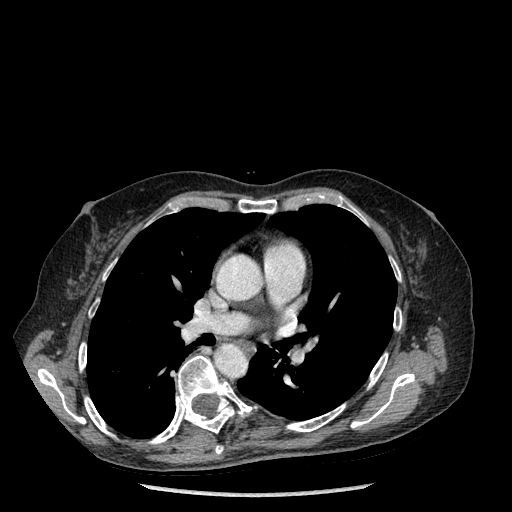 Thorax | CT image
Bone — bbox(390, 257, 401, 281); bbox(286, 404, 345, 431); bbox(37, 368, 85, 423); bbox(215, 445, 223, 454); bbox(84, 396, 114, 436); bbox(102, 260, 115, 280); bbox(78, 342, 86, 371); bbox(158, 203, 177, 215); bbox(149, 355, 256, 444); bbox(393, 307, 402, 330); bbox(368, 353, 387, 388); bbox(337, 196, 367, 224); bbox(351, 373, 414, 428); bbox(238, 198, 276, 213); bbox(88, 299, 98, 317).
Lung — bbox(87, 207, 264, 438); bbox(237, 204, 396, 419).